CT slice | Image size 512x512

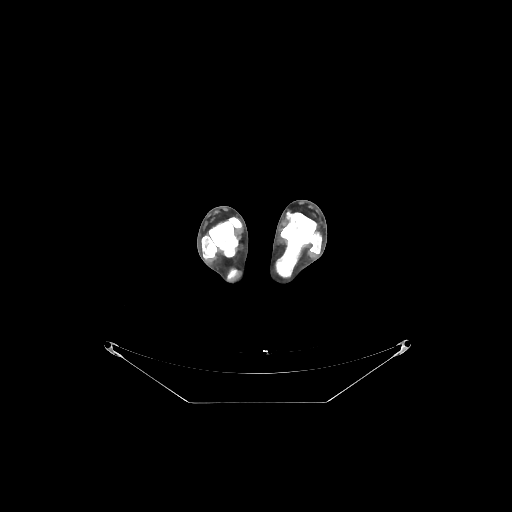
• bone: 202, 217, 241, 258; 228, 269, 237, 279; 276, 212, 321, 277